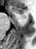
Hippocampus; Magnetic resonance; Image size 36x49

{"anterior_hippocampus": [{"x1": 9, "y1": 7, "x2": 24, "y2": 16}]}